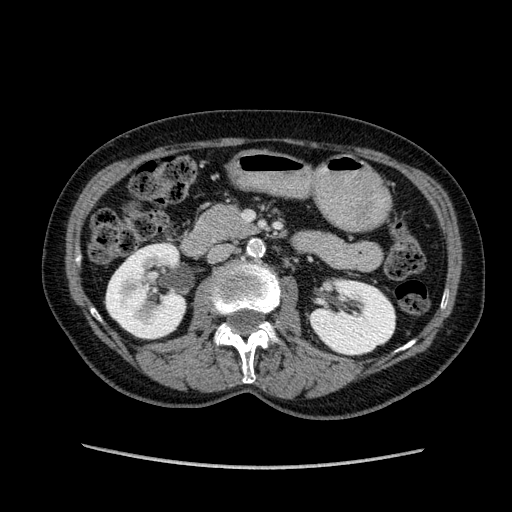
Abdomen, CT scan slice
• kidney: x1=310 y1=281 x2=394 y2=354, x1=106 y1=244 x2=184 y2=338